Slice 76 of 155; Image size 240x240
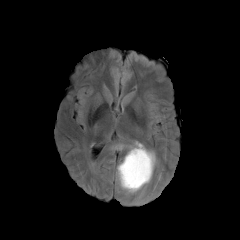
FLAIR MR.
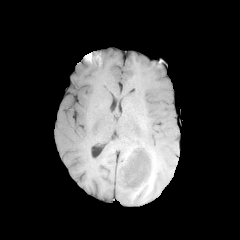
Same slice, T1-weighted MR image.
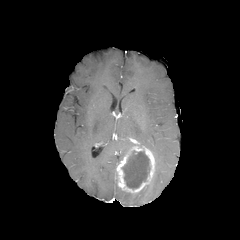
Post-contrast T1-weighted MR.
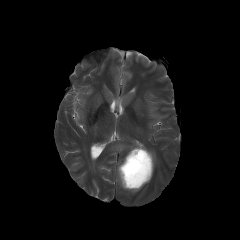
T2-weighted MRI.
The non-enhancing tumor core is at (left=121, top=151, right=150, bottom=189). The enhancing tumor is bounded by (left=116, top=147, right=154, bottom=192). The edema is bounded by (left=127, top=140, right=145, bottom=149).